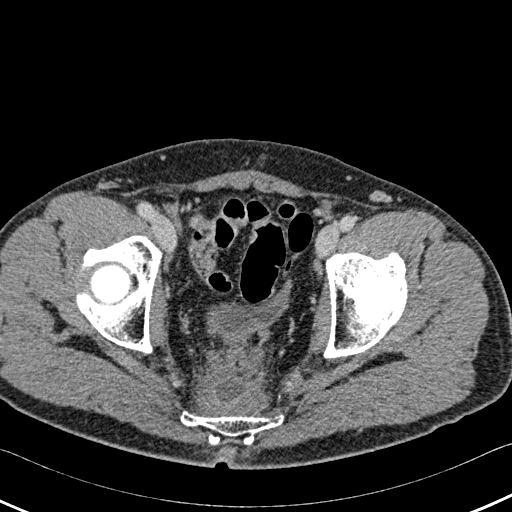
CT
bone:
  - left=181, top=411, right=284, bottom=444
  - left=205, top=431, right=219, bottom=444
  - left=324, top=252, right=406, bottom=357
  - left=77, top=236, right=161, bottom=352